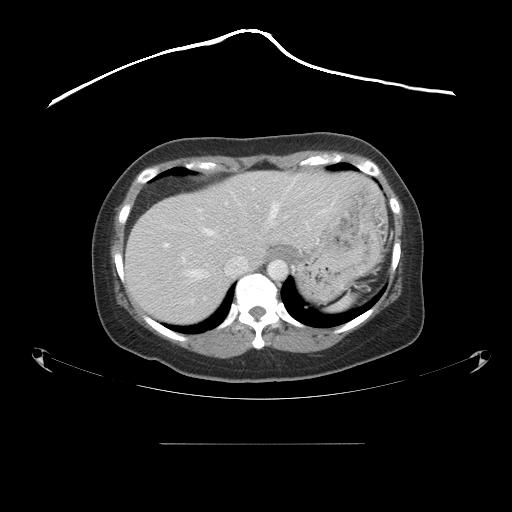
CT image, 512x512 px, Liver
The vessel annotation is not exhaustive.
Top 15 of 18 hepatic vessel regions = rect(225, 202, 227, 204); rect(204, 273, 207, 276); rect(186, 270, 202, 281); rect(299, 193, 304, 195); rect(224, 256, 247, 274); rect(320, 210, 325, 212); rect(284, 216, 287, 218); rect(268, 202, 281, 224); rect(251, 188, 253, 190); rect(182, 253, 184, 263); rect(305, 221, 309, 229); rect(198, 209, 200, 211); rect(191, 299, 193, 303); rect(164, 244, 168, 247); rect(203, 229, 212, 235).